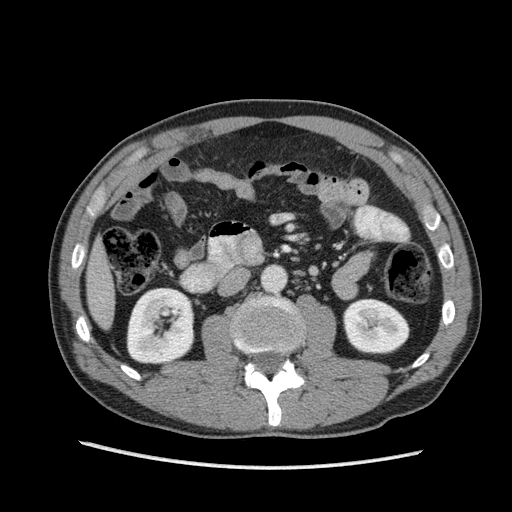
CT slice, Liver

The liver is at <box>86,235,115,329</box>. 2 kidney regions are bounded by <box>128,289,192,362</box>, <box>345,300,408,352</box>.